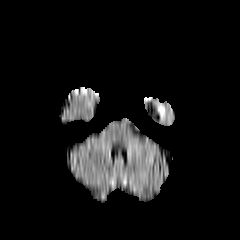
FLAIR MR image.
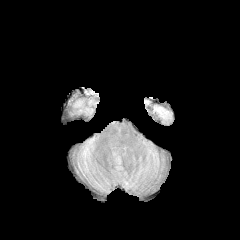
Same slice, T1-weighted MRI.
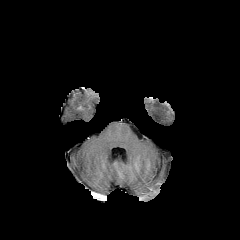
Post-contrast T1-weighted MRI.
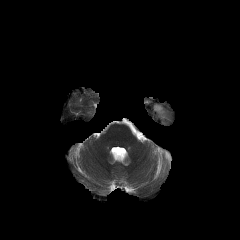
Same slice, T2-weighted MR.
Brain, 240x240 px
Edema = left=158, top=105, right=165, bottom=119.